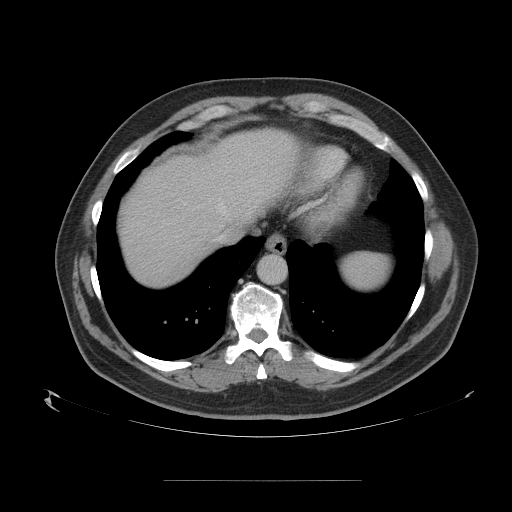

CT slice
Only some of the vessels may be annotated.
Annotated regions:
* hepatic vessel: 220:208:224:212, 216:211:251:241